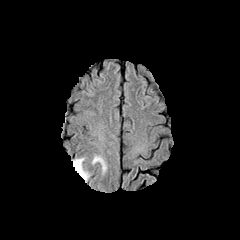
FLAIR magnetic resonance.
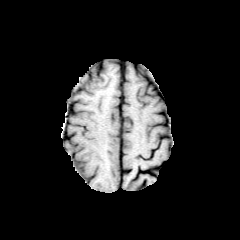
T1-weighted MR image.
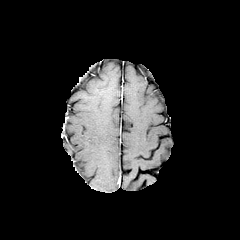
Post-contrast T1-weighted MR image of the same slice.
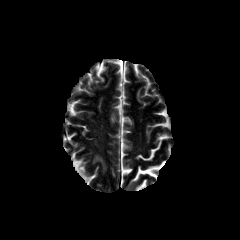
Same slice, T2-weighted MR.
Image size 240x240; Brain
2 edema regions are located at 93:156:106:171, 73:158:88:180.